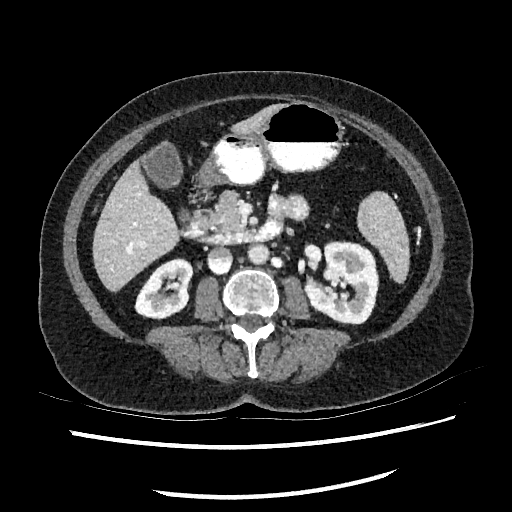 CT scan slice

2 liver regions are located at box(232, 103, 283, 132); box(92, 161, 177, 292). 2 kidney regions are bounded by box(306, 243, 377, 323); box(136, 260, 192, 317).